Field of view 386x386 mm | 512x512 | Computed tomography

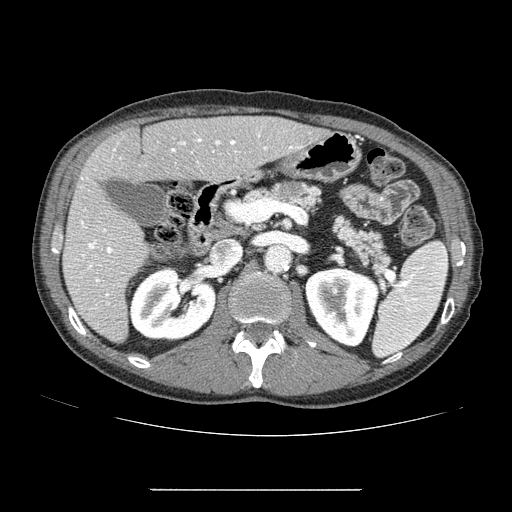
Pancreas: bounding box 242 181 320 211, 333 216 389 274.
Pancreatic tumor: bounding box 277 182 303 200.